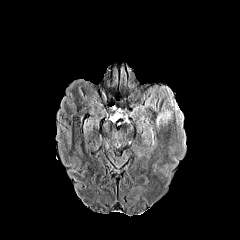
FLAIR MRI.
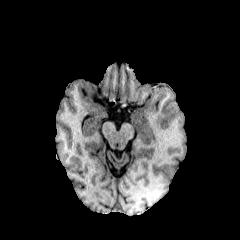
T1-weighted MR image.
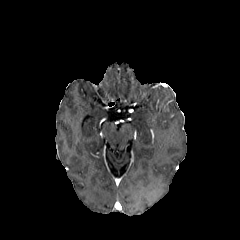
Post-contrast T1-weighted MR image of the same slice.
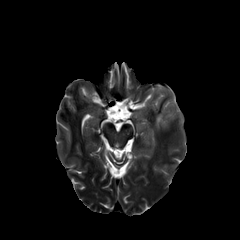
T2-weighted MR.
240x240
2 edema regions are located at 173,101,185,135; 155,103,173,130.